FLAIR MRI.
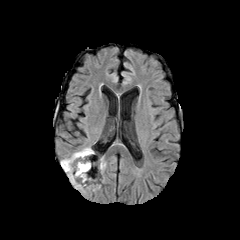
T1-weighted MR.
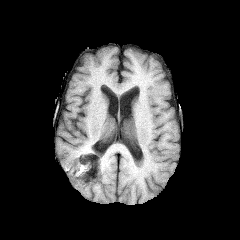
Post-contrast T1-weighted MR.
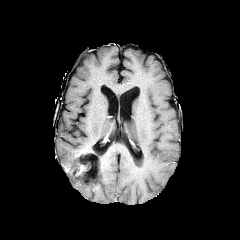
T2-weighted magnetic resonance.
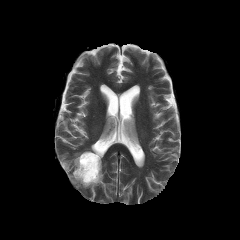
Head.
non-enhancing_tumor_core:
  - bbox(74, 151, 99, 181)
enhancing_tumor:
  - bbox(77, 164, 86, 174)
edema:
  - bbox(61, 150, 93, 188)
  - bbox(96, 156, 105, 172)